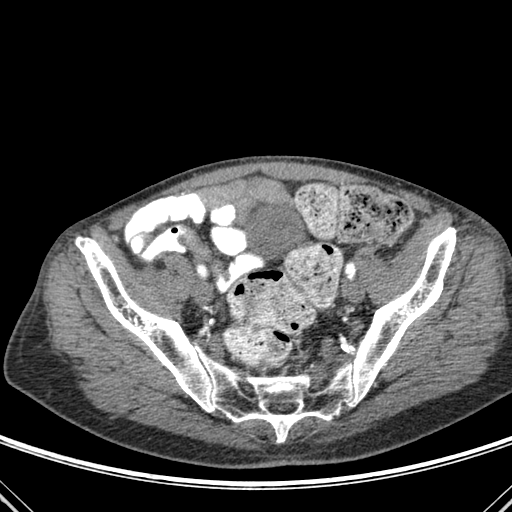
Computed tomography

The bone is bounded by bbox(75, 227, 456, 442).